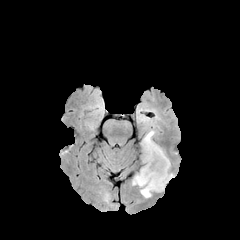
FLAIR magnetic resonance.
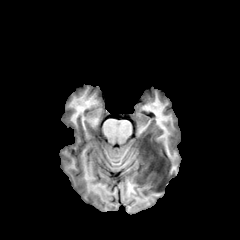
T1-weighted MR image.
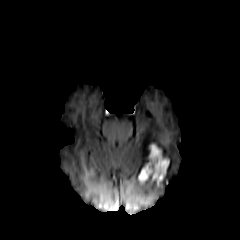
Post-contrast T1-weighted MRI.
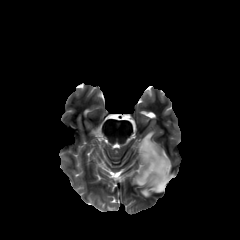
Same slice, T2-weighted magnetic resonance.
2 edema regions are located at region(140, 130, 166, 164); region(132, 161, 174, 197). The enhancing tumor is at region(138, 144, 169, 187). The non-enhancing tumor core appears at region(145, 143, 154, 163).